CT scan slice.

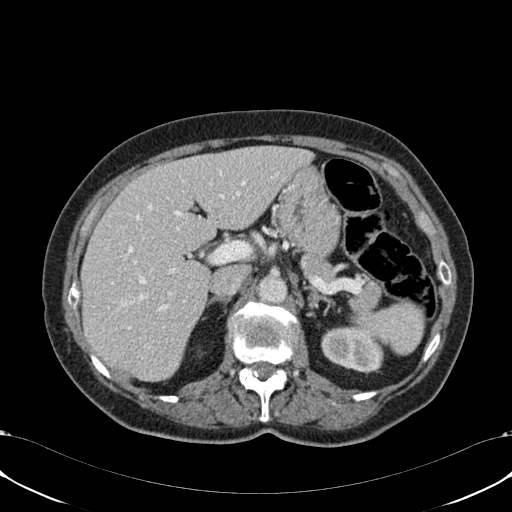

- kidney: (left=322, top=325, right=382, bottom=370)
- liver: (left=82, top=145, right=313, bottom=381)